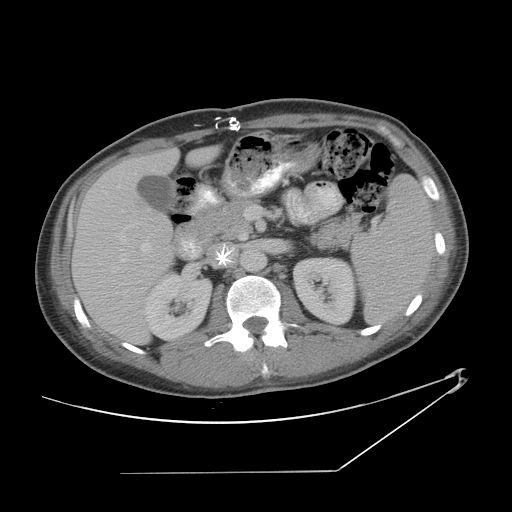 Abdomen | CT scan slice
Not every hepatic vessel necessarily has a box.
{"liver_tumor": ["l=134, t=199, r=147, b=209"], "hepatic_vessel": ["l=119, t=185, r=120, b=186", "l=142, t=243, r=150, b=250", "l=120, t=254, r=127, b=261", "l=123, t=291, r=127, b=297", "l=151, t=165, r=155, b=170", "l=119, t=236, r=126, b=243"]}